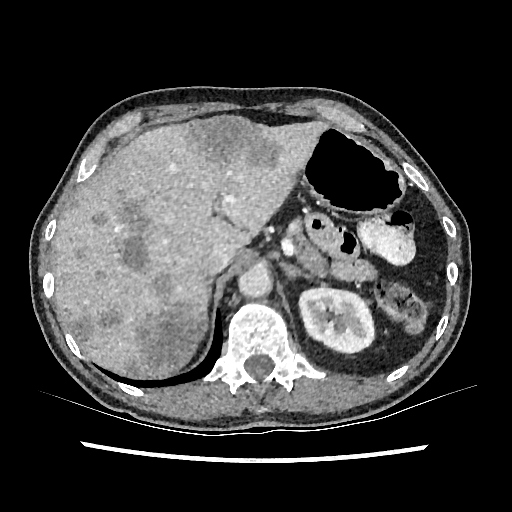
CT image, Abdomen, 512x512 px
The liver lies within 53:122:326:374. The kidney appears at 299:288:373:352. 9 focal liver lesion regions appear at 94:304:122:331, 184:117:283:171, 288:168:300:183, 124:271:204:376, 70:316:93:345, 76:247:86:258, 95:271:105:280, 114:199:150:271, 91:212:107:225.